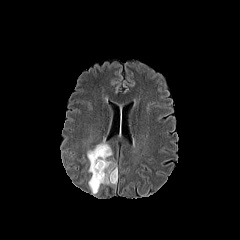
FLAIR MR.
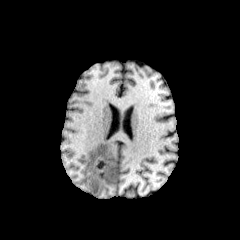
T1-weighted MRI.
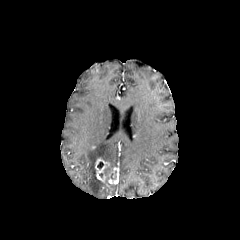
Same slice, post-contrast T1-weighted MR.
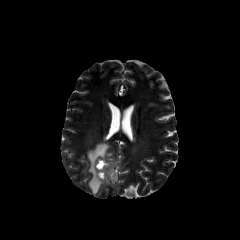
Same slice, T2-weighted magnetic resonance.
Head, Image size 240x240
Findings:
- enhancing tumor: (108, 168, 117, 183), (95, 158, 109, 182)
- non-enhancing tumor core: (103, 161, 116, 184)
- edema: (86, 139, 112, 193)